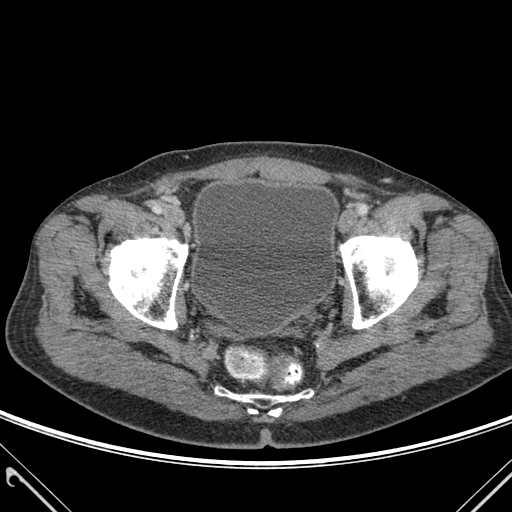
CT image | Image size 512x512
Bone at (109,238,187,329), (215,387,313,402), (340,236,417,328), (268,408,281,416).
Urinary bladder at (193,182,337,320).